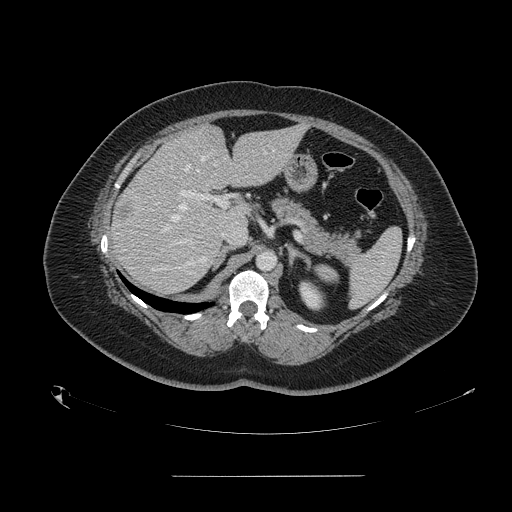
CT slice | Abdomen
2 spleen regions are located at (349,229,401,308), (317,265,337,283).